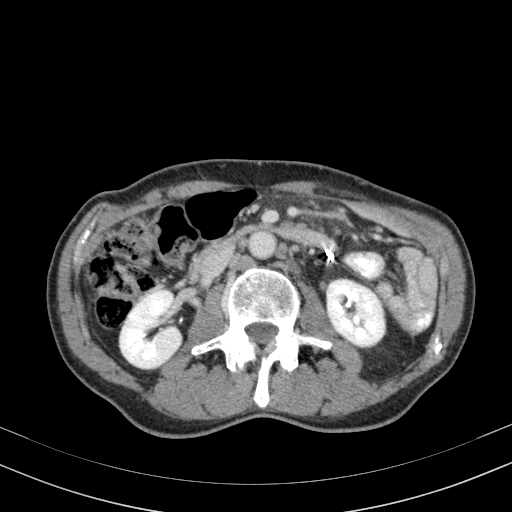

CT image

Kidney at bbox=[327, 280, 384, 345]; bbox=[120, 290, 180, 367].